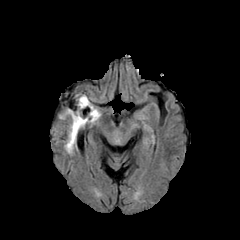
FLAIR MRI.
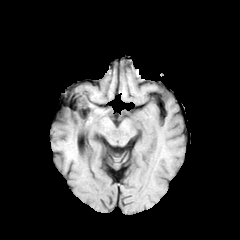
Same slice, T1-weighted MRI.
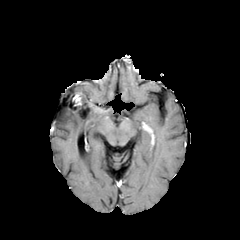
Post-contrast T1-weighted magnetic resonance.
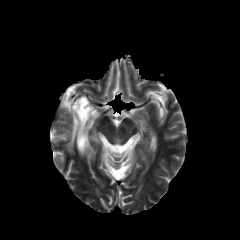
T2-weighted MR image of the same slice.
Brain
<segmentation>
  <edema>[x1=59, y1=94, x2=101, y2=152]</edema>
  <non-enhancing_tumor_core>[x1=74, y1=96, x2=87, y2=118]</non-enhancing_tumor_core>
</segmentation>